FLAIR MRI.
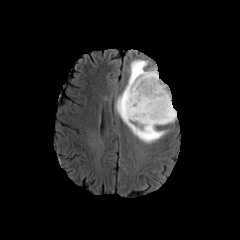
T1-weighted MRI.
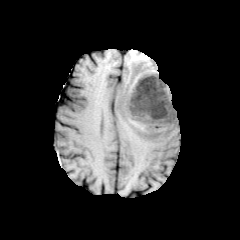
Post-contrast T1-weighted MRI.
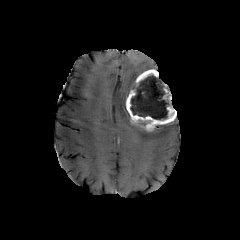
T2-weighted MRI.
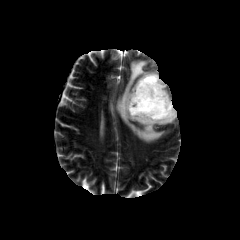
Head; 240x240 px
<segmentation>
  <edema>(left=114, top=59, right=169, bottom=143)</edema>
  <non-enhancing_tumor_core>(left=130, top=74, right=168, bottom=119)</non-enhancing_tumor_core>
  <enhancing_tumor>(left=124, top=69, right=176, bottom=131)</enhancing_tumor>
</segmentation>